36x46 px | MR | Medial temporal lobe 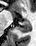

Posterior hippocampus at rect(15, 22, 30, 32).
Anterior hippocampus at rect(13, 13, 13, 17).